240x240 px | Brain
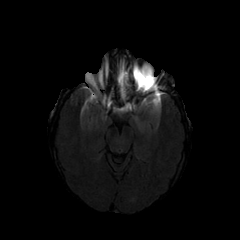
FLAIR MR image.
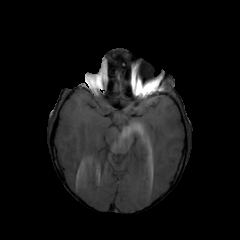
T1-weighted MR.
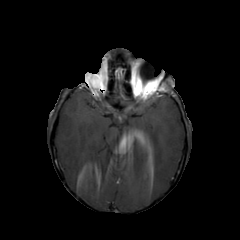
Same slice, post-contrast T1-weighted MRI.
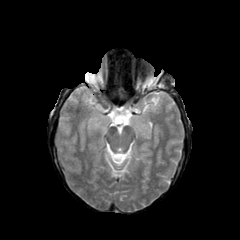
T2-weighted MRI.
The edema is located at 134,90,165,112. The enhancing tumor is at 142,88,159,99. 2 non-enhancing tumor core regions appear at 133,80,157,97; 89,74,102,84.